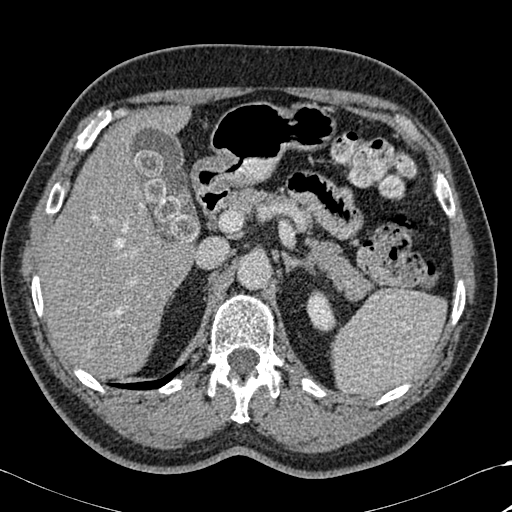 512x512 px, Computed tomography
Segmented structures:
* liver: rect(128, 106, 190, 135); rect(39, 125, 192, 378)
* kidney: rect(308, 294, 333, 329)
* lung: rect(110, 365, 184, 389)
* bone: rect(436, 174, 454, 215); rect(452, 281, 464, 323); rect(76, 121, 105, 150); rect(302, 379, 324, 396); rect(377, 384, 408, 403); rect(32, 276, 42, 315); rect(160, 380, 181, 393); rect(46, 183, 64, 213); rect(208, 295, 282, 423); rect(75, 370, 103, 391)